Heart. Image width 400 mm. Slice 64/90. MR. 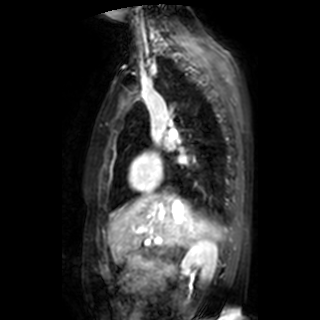
2 left atrium regions are located at bbox=[179, 155, 187, 162]; bbox=[164, 139, 172, 147].